512x512 px, Image width 378 mm, Computed tomography
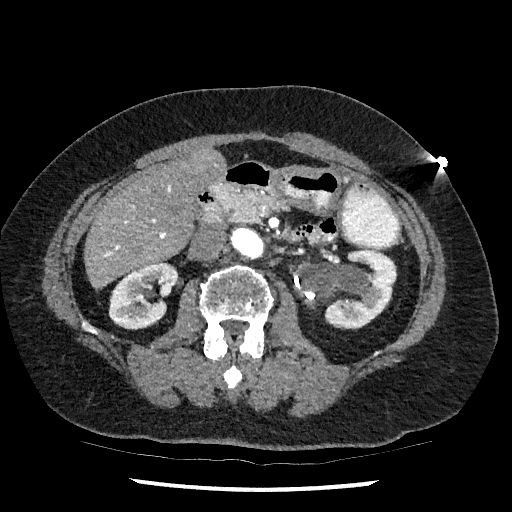
Annotated regions:
* kidney: rect(109, 263, 177, 328); rect(325, 250, 396, 327)
* liver: rect(85, 149, 225, 289)